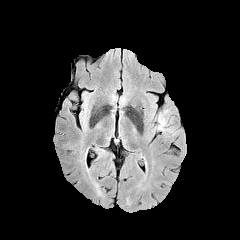
FLAIR MR.
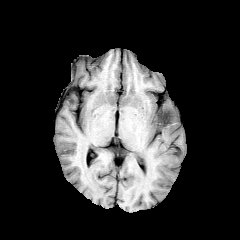
T1-weighted MR of the same slice.
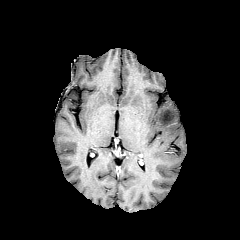
Post-contrast T1-weighted MR image of the same slice.
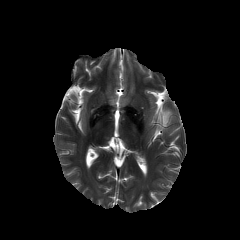
T2-weighted MRI.
edema: (154,109,173,132)